CT scan slice, Image size 512x512 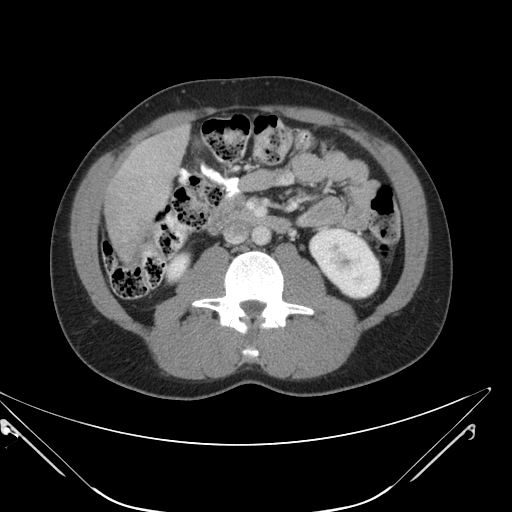

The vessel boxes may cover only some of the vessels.
The liver tumor is bounded by 117, 241, 140, 260.